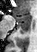

Hippocampus; MR
The posterior hippocampus is located at bbox(18, 22, 30, 34). The anterior hippocampus is bounded by bbox(16, 14, 30, 21).